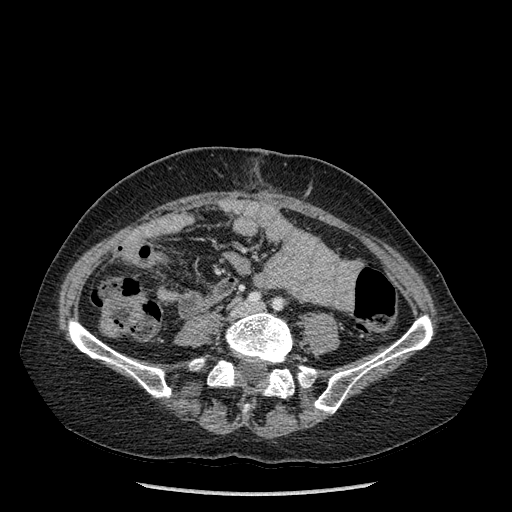

512x512 px. CT.

bone: 226:311:292:363, 189:358:204:370, 207:360:238:386, 68:320:171:397, 260:369:294:398, 297:366:316:387, 314:315:432:413